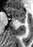 MR, Image size 33x47, Hippocampus
Anterior hippocampus at 5 7 25 22.